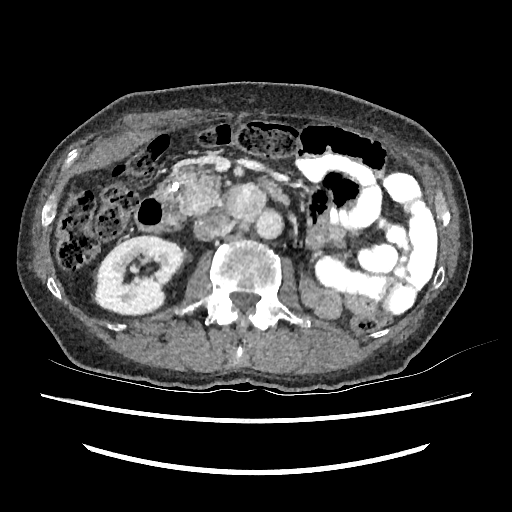 Computed tomography | Abdomen

Kidney — <bbox>96, 236, 182, 314</bbox>.